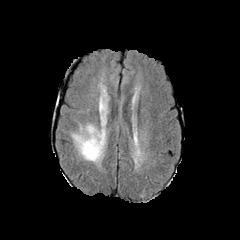
FLAIR MR image.
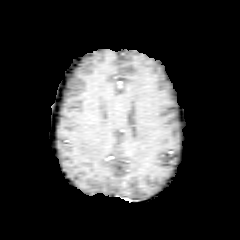
T1-weighted magnetic resonance.
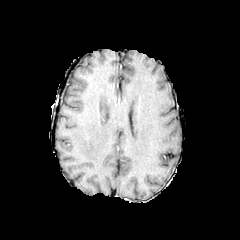
Post-contrast T1-weighted magnetic resonance.
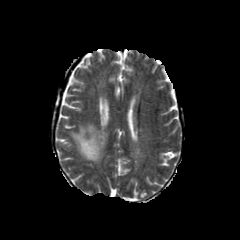
T2-weighted MR image.
Head
{
  "edema": [
    {"x1": 72, "y1": 125, "x2": 105, "y2": 161}
  ]
}